CT image, Slice 130/248
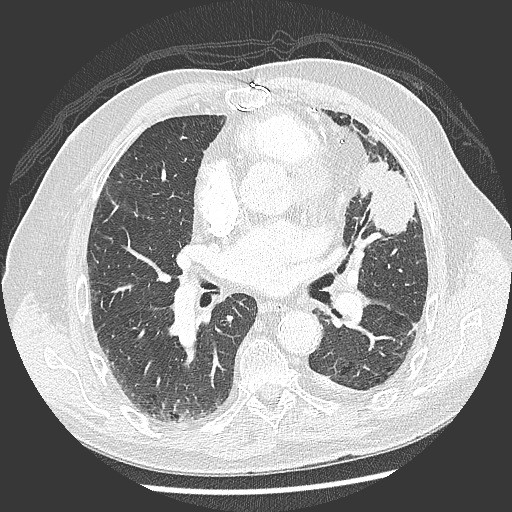

{
  "lung_tumor": [
    "360, 155, 414, 233"
  ]
}